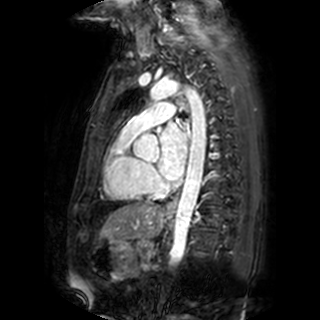

Heart, 320x320, Magnetic resonance
- left atrium: 157:122:186:181